Abdomen. CT slice.

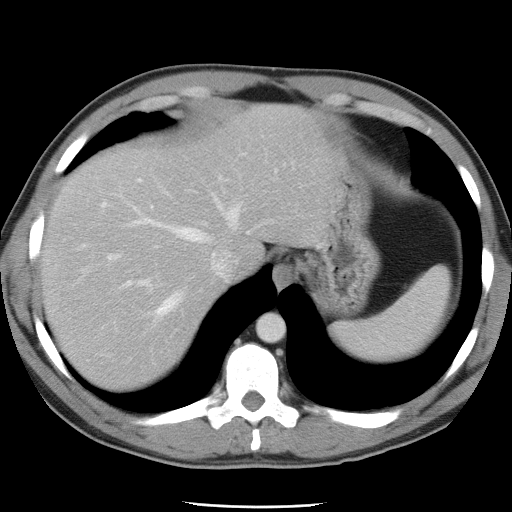 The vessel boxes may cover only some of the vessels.
Hepatic vessel — region(151, 291, 182, 319); region(101, 201, 107, 207); region(107, 254, 119, 260); region(211, 252, 230, 278); region(128, 204, 212, 242); region(213, 194, 243, 229); region(137, 279, 150, 287); region(123, 280, 133, 286); region(202, 223, 205, 224).